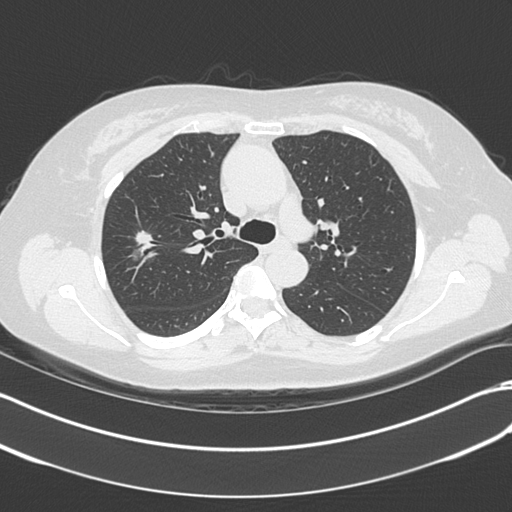 Lung, CT
Lung tumor at box(132, 229, 153, 261).